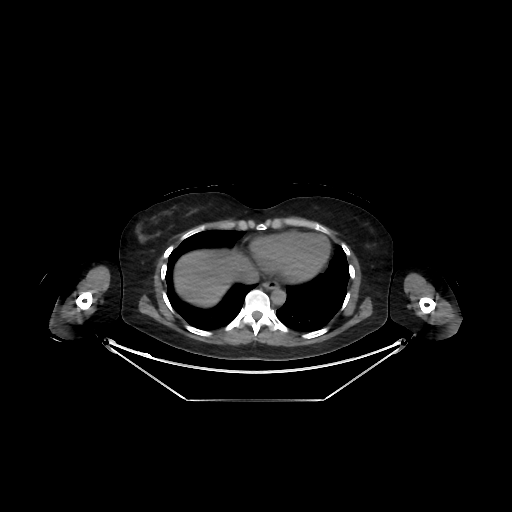
512x512 | CT slice

<segmentation>
  <liver>bbox(174, 250, 263, 306)</liver>
</segmentation>